Image width 240 mm
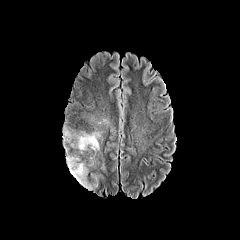
FLAIR magnetic resonance.
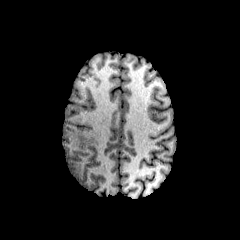
T1-weighted MR image.
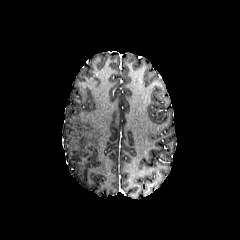
Same slice, post-contrast T1-weighted MRI.
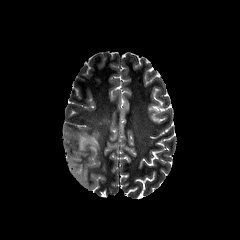
T2-weighted magnetic resonance.
2 edema regions are located at rect(67, 156, 88, 187); rect(62, 131, 100, 154).